Field of view 240 mm wide, 1.00 mm slice spacing; 240x240 px
FLAIR magnetic resonance.
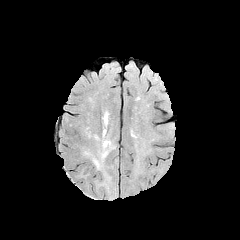
T1-weighted MRI.
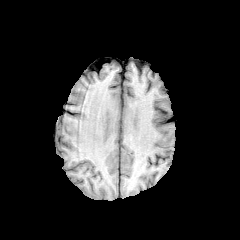
Post-contrast T1-weighted MR image.
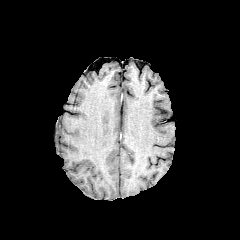
T2-weighted MR image.
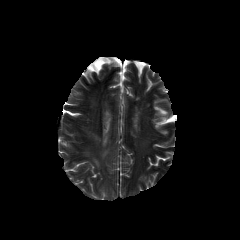
Edema — x1=101 y1=111 x2=110 y2=158.